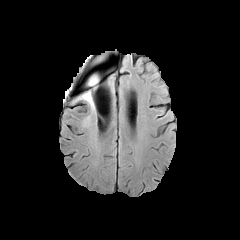
FLAIR MR image.
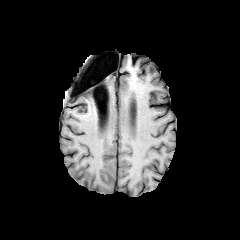
T1-weighted MRI.
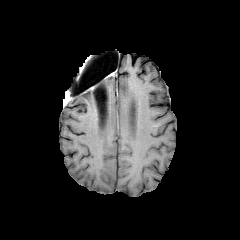
Post-contrast T1-weighted MR.
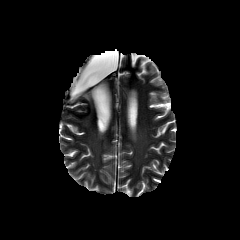
T2-weighted magnetic resonance.
Head
{"edema": ["box(78, 74, 101, 112)"]}